Image width 700 mm, 512x512, CT slice
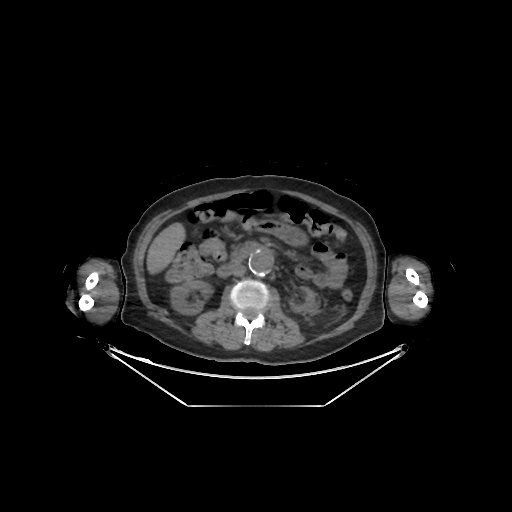
Segmented structures:
• bone: [413, 289, 427, 307], [79, 272, 98, 310], [231, 280, 268, 344], [406, 268, 419, 284]
• liver: [147, 224, 184, 272]
• kidney: [289, 286, 319, 315], [170, 279, 213, 315]